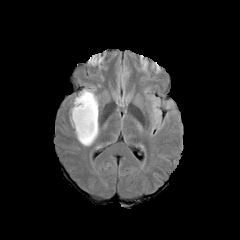
FLAIR magnetic resonance.
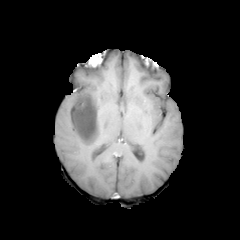
T1-weighted magnetic resonance.
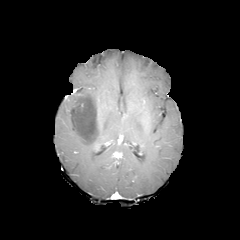
Post-contrast T1-weighted MR of the same slice.
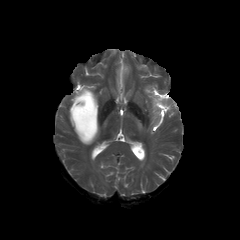
T2-weighted MR.
Non-enhancing tumor core — x1=70 y1=93 x2=97 y2=141.
Edema — x1=72 y1=94 x2=81 y2=105, x1=146 y1=94 x2=167 y2=126, x1=69 y1=86 x2=99 y2=147.